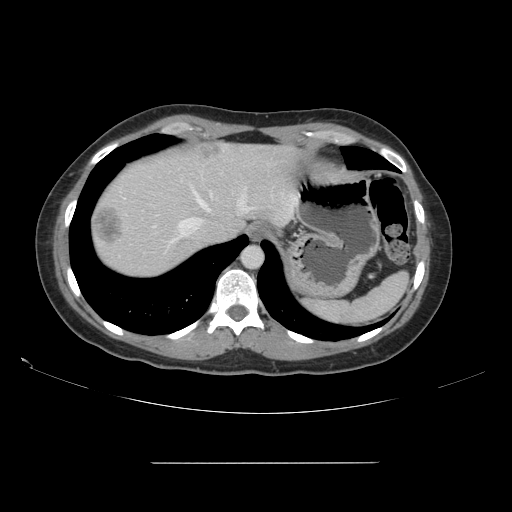 CT image, Image size 512x512
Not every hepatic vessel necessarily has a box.
2 liver tumor regions are bounded by <bbox>198, 146, 223, 158</bbox>, <bbox>95, 205, 122, 243</bbox>. 7 hepatic vessel regions are bounded by <bbox>237, 192, 253, 211</bbox>, <bbox>210, 192, 211, 196</bbox>, <bbox>192, 189, 208, 209</bbox>, <bbox>237, 212, 239, 214</bbox>, <bbox>244, 188, 245, 190</bbox>, <bbox>168, 218, 201, 244</bbox>, <bbox>123, 197, 125, 199</bbox>.